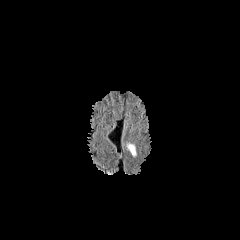
FLAIR MRI.
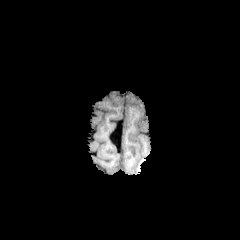
T1-weighted MR of the same slice.
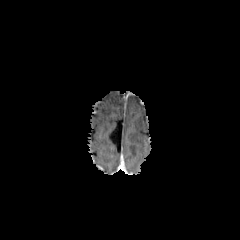
Same slice, post-contrast T1-weighted MRI.
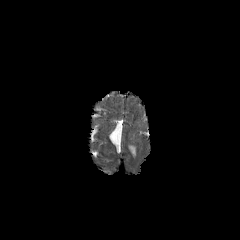
T2-weighted MR.
Image size 240x240
edema: [127,143,135,156]